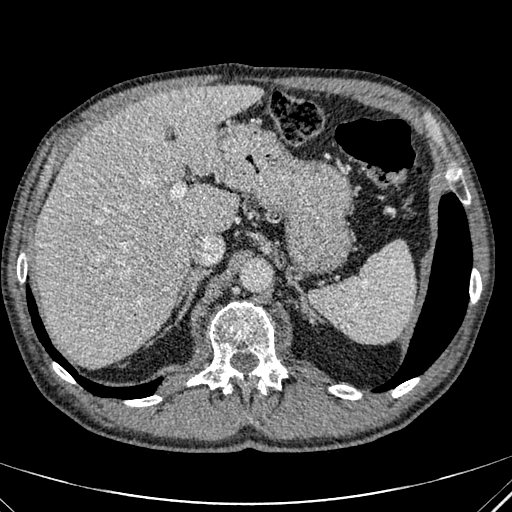
CT scan slice | 512x512 | Abdomen
Annotated regions:
- liver: <box>35,85,264,366</box>